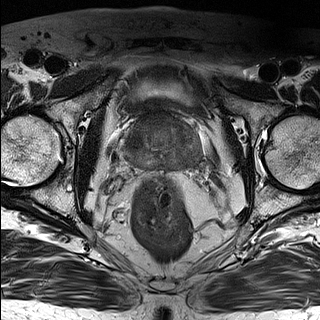
T2-weighted magnetic resonance.
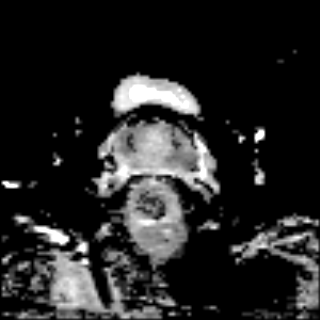
ADC magnetic resonance.
<segmentation>
  <prostate_transition_zone>rect(125, 118, 194, 154)</prostate_transition_zone>
  <prostate_peripheral_zone>rect(125, 136, 198, 168)</prostate_peripheral_zone>
</segmentation>